CT image; Slice 31 of 44; Field of view 415 mm wide, 5.00 mm slice spacing; Abdomen; 512x512 px 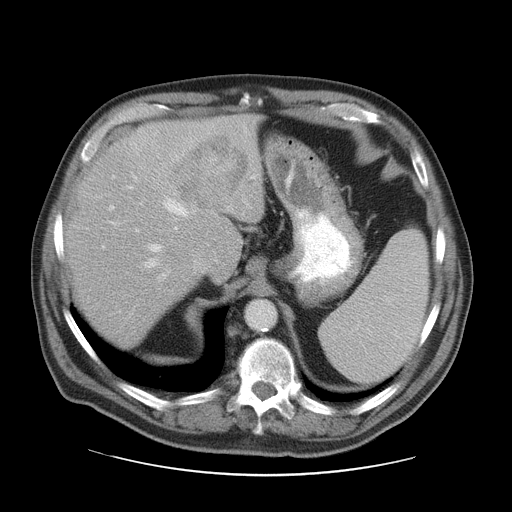
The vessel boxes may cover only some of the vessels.
9 hepatic vessel regions are located at 251 176 254 178, 150 244 160 251, 165 199 186 214, 109 205 113 209, 145 259 156 267, 128 187 131 188, 136 229 138 231, 175 227 176 229, 111 222 115 224. The liver tumor is at 170 135 248 209.